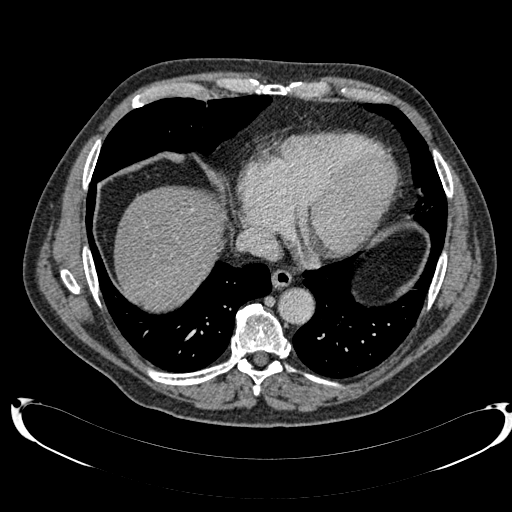

CT image
Liver — [x1=114, y1=186, x2=225, y2=312].